Computed tomography. Abdomen. Slice 34 of 52.

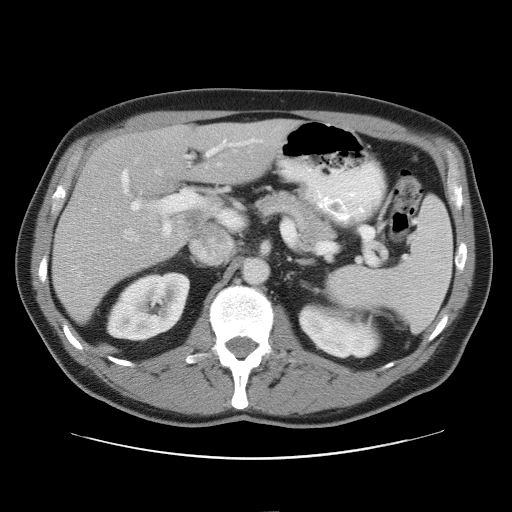 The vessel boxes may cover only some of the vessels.
12 hepatic vessel regions are located at l=217, t=164, r=220, b=165; l=124, t=229, r=137, b=241; l=174, t=194, r=179, b=199; l=78, t=273, r=80, b=275; l=156, t=169, r=160, b=174; l=179, t=189, r=191, b=195; l=135, t=160, r=136, b=162; l=72, t=265, r=80, b=269; l=121, t=169, r=175, b=237; l=184, t=156, r=187, b=157; l=185, t=198, r=209, b=210; l=206, t=138, r=262, b=156. The liver tumor is at l=188, t=214, r=202, b=227.